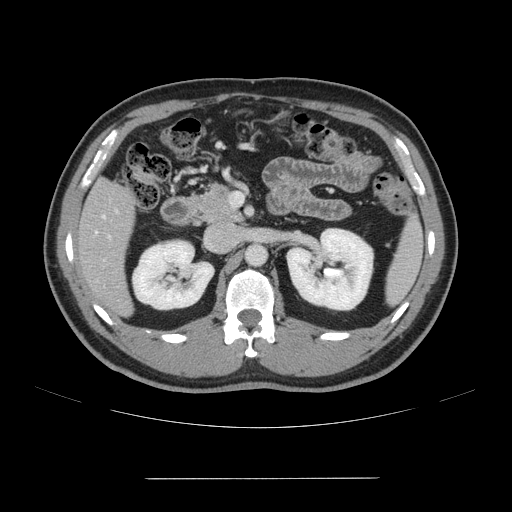

Image size 512x512 | CT scan slice

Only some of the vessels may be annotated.
4 hepatic vessel regions are bounded by (left=115, top=209, right=117, bottom=211), (left=103, top=215, right=104, bottom=217), (left=107, top=235, right=110, bottom=239), (left=95, top=231, right=97, bottom=233).